FLAIR MRI.
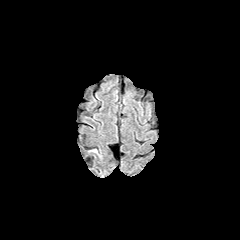
T1-weighted MR.
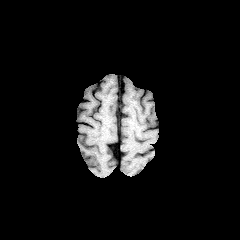
Post-contrast T1-weighted MR.
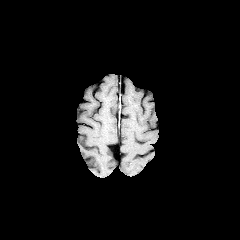
T2-weighted MR image.
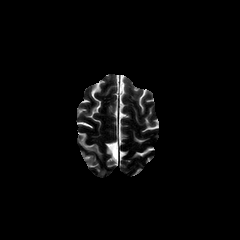
240x240 px
The edema appears at bbox=[88, 148, 101, 158].